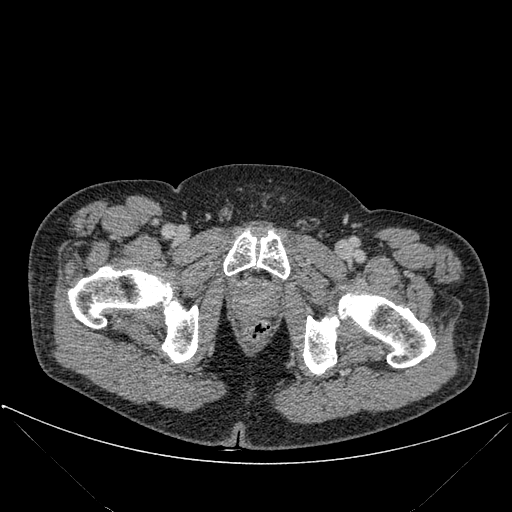
CT slice. 512x512.

4 bone regions are bounded by box=[223, 230, 289, 278]; box=[68, 266, 198, 362]; box=[303, 315, 339, 374]; box=[338, 293, 435, 367].